FLAIR MR image.
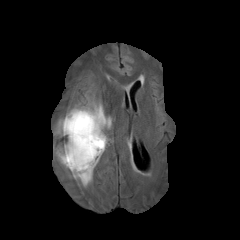
T1-weighted magnetic resonance.
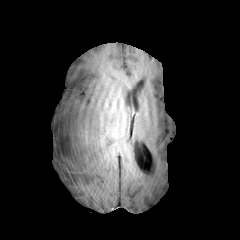
Post-contrast T1-weighted MRI.
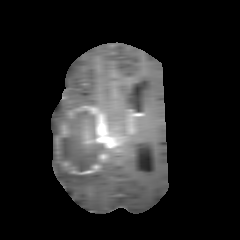
T2-weighted magnetic resonance.
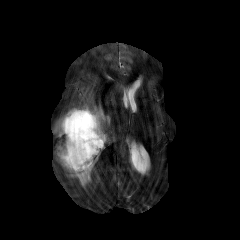
Head
{
  "edema": [
    "[53,145,92,187]",
    "[53,92,102,138]"
  ],
  "enhancing_tumor": [
    "[72,164,100,174]",
    "[69,106,113,161]"
  ],
  "non-enhancing_tumor_core": [
    "[56,111,104,172]"
  ]
}